240x240
FLAIR MR.
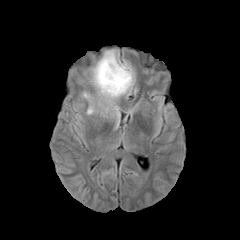
T1-weighted MR.
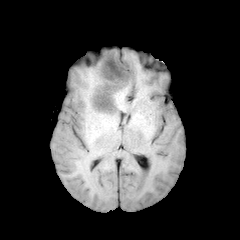
Post-contrast T1-weighted MR.
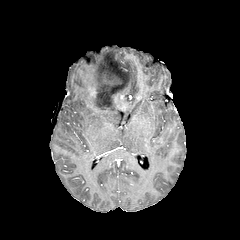
T2-weighted MR image.
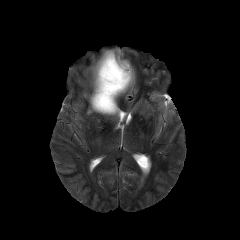
Edema: bbox=[81, 48, 123, 127]; bbox=[116, 61, 136, 97].
Non-enhancing tumor core: bbox=[90, 60, 125, 111].